Computed tomography. 512x512 px. Slice index 429. 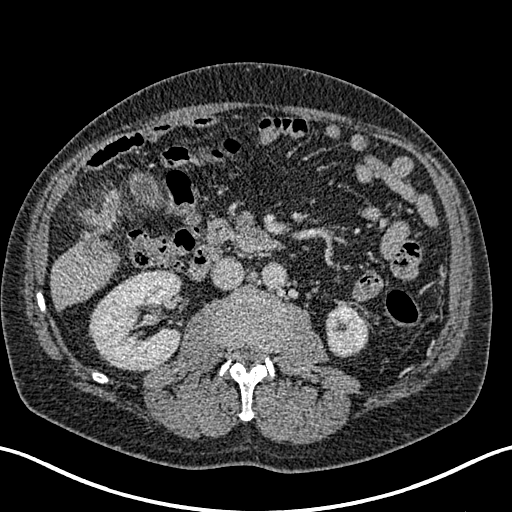

{
  "kidney": [
    "90:272:179:369",
    "327:305:366:355"
  ],
  "focal_liver_lesion": [
    "80:207:111:260"
  ],
  "liver": [
    "49:190:120:309"
  ]
}